CT scan slice; Slice 125 of 841
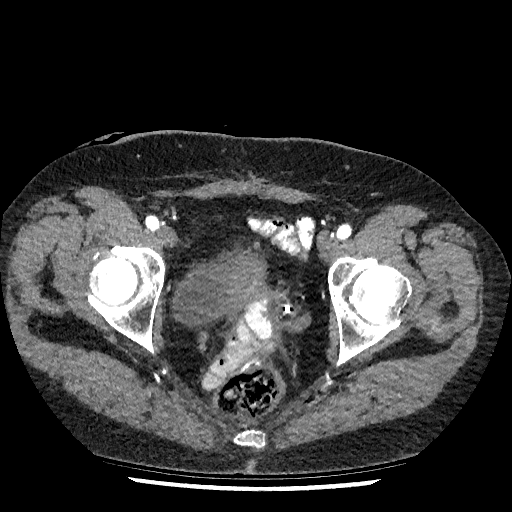

The urinary bladder is located at <box>172,243,267,327</box>.